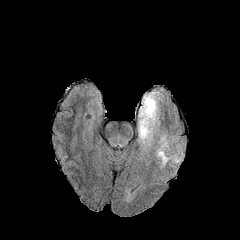
FLAIR magnetic resonance.
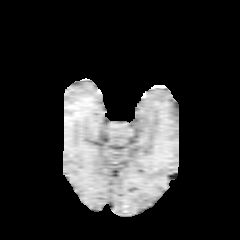
Same slice, T1-weighted MR.
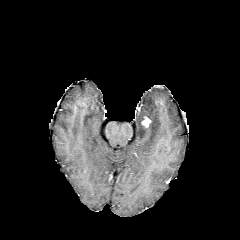
Same slice, post-contrast T1-weighted MR image.
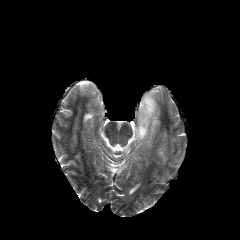
T2-weighted MR of the same slice.
240x240; Brain
Non-enhancing tumor core = rect(138, 114, 146, 131).
Enhancing tumor = rect(141, 116, 151, 127).
Edema = rect(155, 140, 172, 166); rect(137, 88, 164, 148).